Brain; Slice 59 of 155
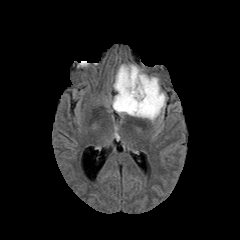
FLAIR MR.
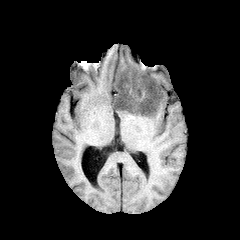
T1-weighted MRI of the same slice.
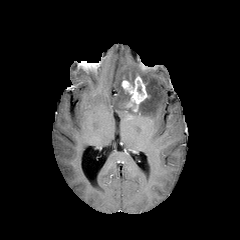
Same slice, post-contrast T1-weighted magnetic resonance.
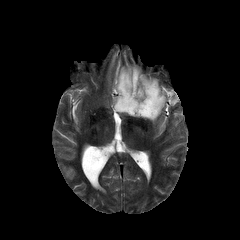
Same slice, T2-weighted MRI.
The enhancing tumor is bounded by [121,76,147,111]. The edema is at [110,63,167,126]. 2 non-enhancing tumor core regions are located at [114,74,138,114], [136,81,155,115].